Slice index 341. Liver. Field of view 400 mm wide, 0.80 mm slice spacing. CT scan slice.
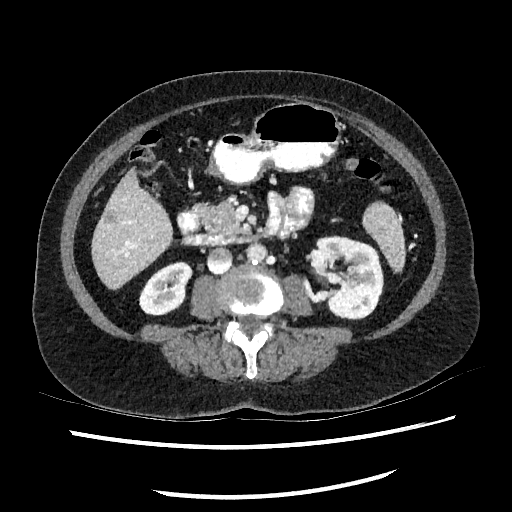

The liver appears at (92, 167, 171, 287). The focal liver lesion lies within (104, 211, 115, 223). 2 kidney regions are bounded by (312, 237, 382, 317), (140, 263, 190, 314).